Computed tomography. Image width 344 mm.
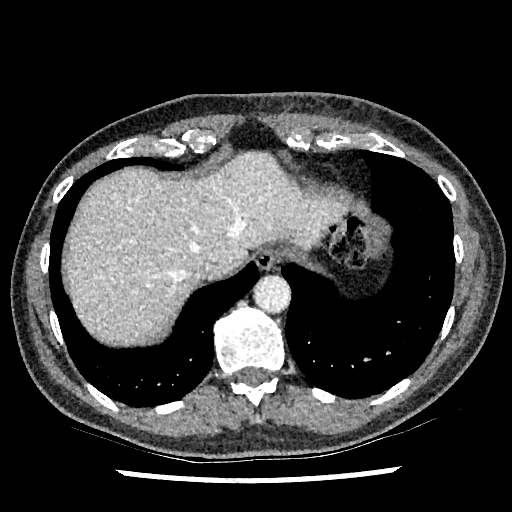
liver: 65:153:349:345